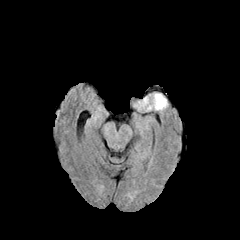
FLAIR magnetic resonance.
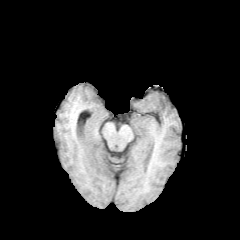
Same slice, T1-weighted MR.
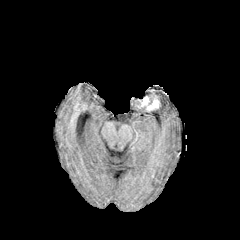
Post-contrast T1-weighted magnetic resonance.
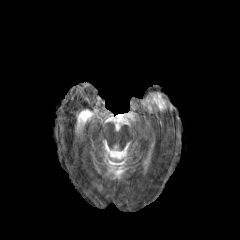
Same slice, T2-weighted MRI.
The edema is bounded by (left=138, top=93, right=168, bottom=110). The enhancing tumor is bounded by (left=147, top=99, right=158, bottom=110).